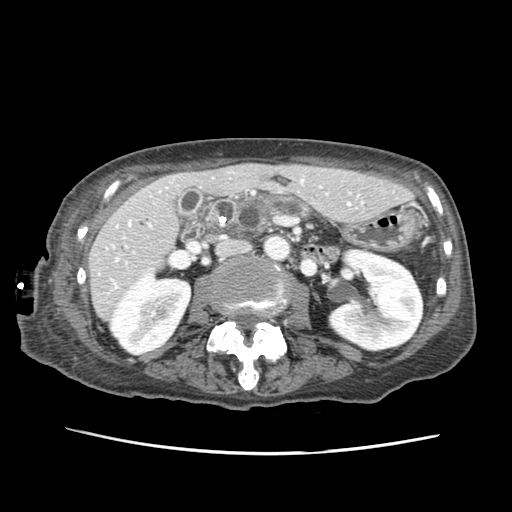 CT slice
The pancreas appears at box=[234, 195, 310, 232].